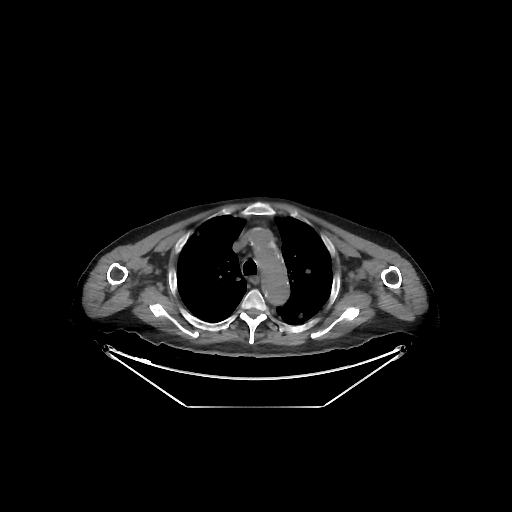
512x512 px, Thorax, CT image

bone:
  - (280,321,315,332)
  - (243,202,274,214)
  - (169,274,176,293)
  - (311,307,358,338)
  - (180,309,198,325)
  - (238,290,269,343)
  - (107,263,127,284)
  - (331,277,339,302)
  - (150,303,198,337)
  - (381,266,401,288)
lung:
  - (177,215,256,322)
  - (274,216,332,324)